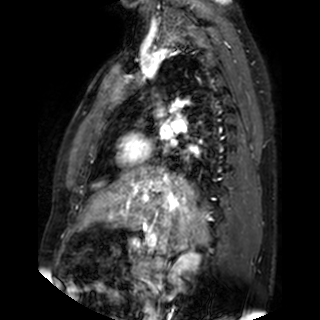 Cardiac, MR, 320x320 px
The left atrium appears at x1=160 y1=127 x2=172 y2=138.